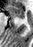 33x47 | MR
anterior_hippocampus:
  - (left=7, top=6, right=24, bottom=19)